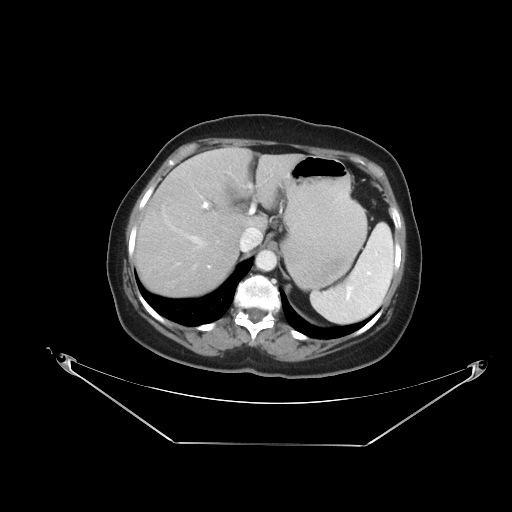
CT image, 512x512
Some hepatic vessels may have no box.
9 hepatic vessel regions appear at (left=202, top=201, right=208, bottom=208), (left=167, top=221, right=177, bottom=230), (left=200, top=195, right=202, bottom=197), (left=208, top=265, right=210, bottom=267), (left=182, top=233, right=203, bottom=246), (left=176, top=262, right=180, bottom=264), (left=252, top=205, right=253, bottom=211), (left=248, top=183, right=252, bottom=187), (left=240, top=221, right=259, bottom=249).